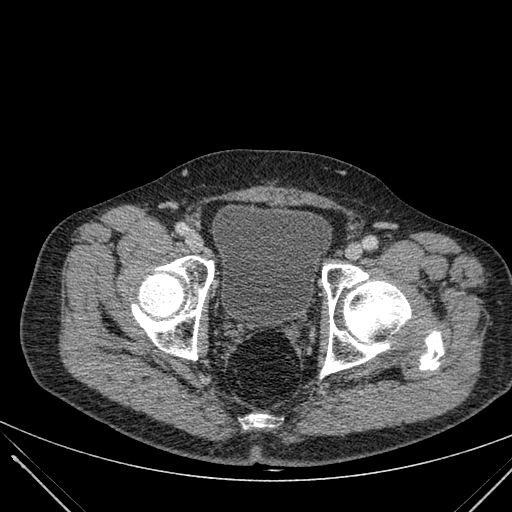 Computed tomography; Image size 512x512
urinary_bladder:
  - region(211, 206, 331, 323)